CT. Slice index 574. Abdomen.
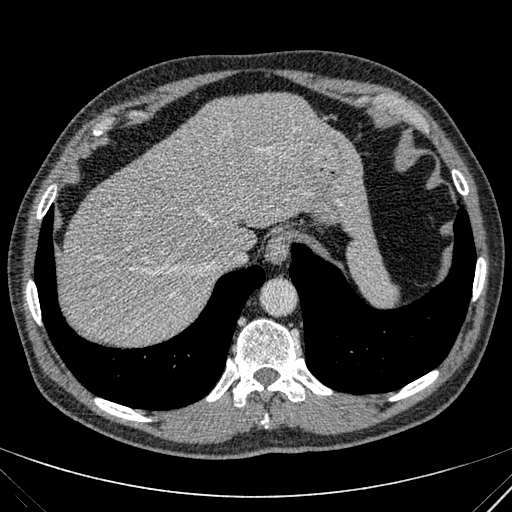

<segmentation>
  <liver><bbox>57, 93, 372, 345</bbox></liver>
</segmentation>